Slice 88 of 155; Brain
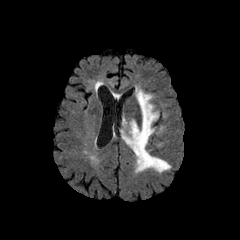
FLAIR MR image.
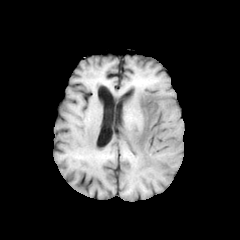
T1-weighted MRI.
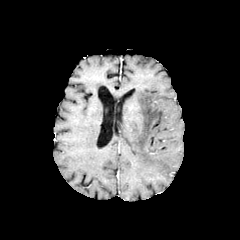
Post-contrast T1-weighted MR image.
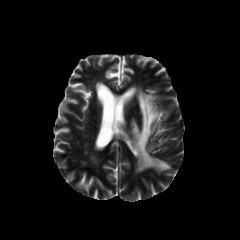
T2-weighted MR of the same slice.
edema: [120,86,171,173], [156,125,167,135]